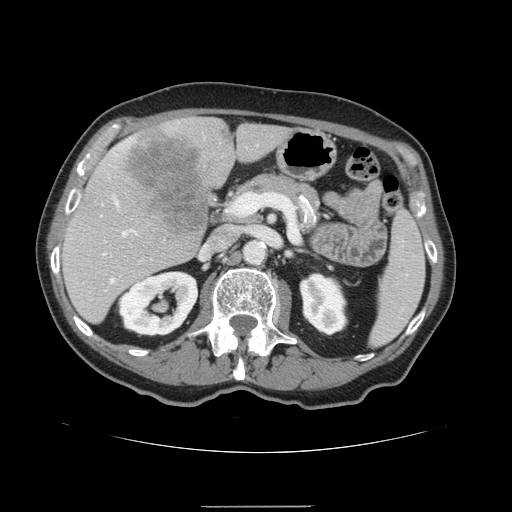

512x512; CT
The spleen appears at (372,213,424,344).